240x240 px. Brain. Slice index 39. Field of view 240 mm wide, 1.00 mm slice spacing.
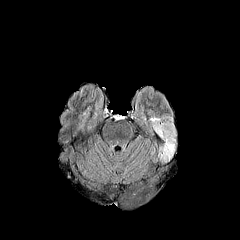
FLAIR magnetic resonance.
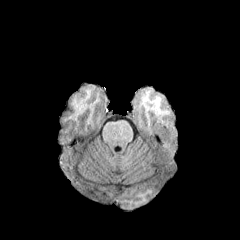
Same slice, T1-weighted MR.
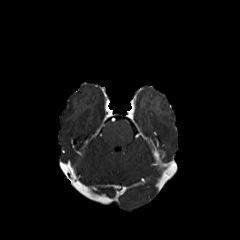
Post-contrast T1-weighted magnetic resonance of the same slice.
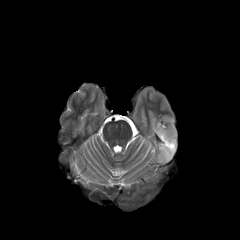
T2-weighted MR image.
The enhancing tumor lies within 157, 148, 166, 158. The edema is bounded by 150, 118, 176, 162.